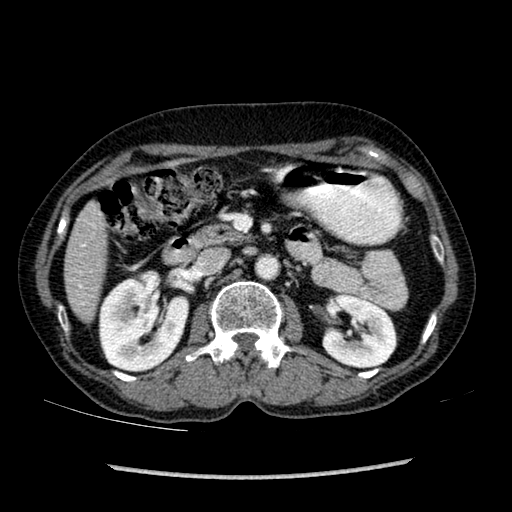 Abdomen; CT
<segmentation>
  <liver>[x1=64, y1=210, x2=105, y2=316]</liver>
  <kidney>[x1=321, y1=296, x2=395, y2=366], [x1=100, y1=272, x2=187, y2=370]</kidney>
</segmentation>